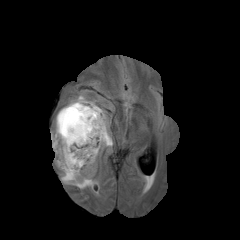
FLAIR MR image.
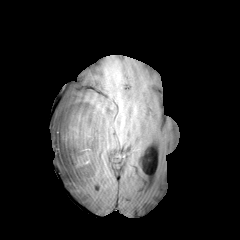
T1-weighted MR image.
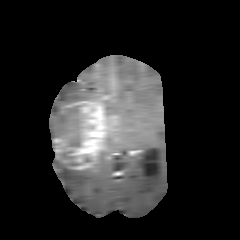
Post-contrast T1-weighted magnetic resonance of the same slice.
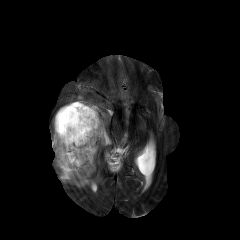
T2-weighted MR image.
Brain | Image size 240x240
{
  "non-enhancing_tumor_core": [
    "(57,152,78,170)",
    "(69,139,79,146)",
    "(53,106,78,138)"
  ],
  "enhancing_tumor": [
    "(53,101,107,169)"
  ],
  "edema": [
    "(54,157,99,188)",
    "(52,93,87,129)",
    "(105,118,112,147)"
  ]
}